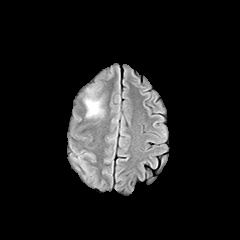
FLAIR MR.
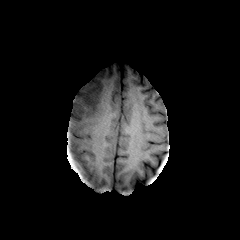
T1-weighted MRI of the same slice.
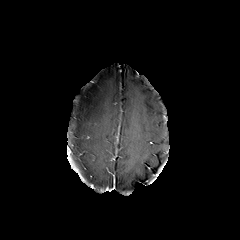
Same slice, post-contrast T1-weighted magnetic resonance.
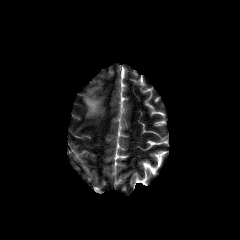
T2-weighted MRI.
Head. 240x240.
Edema: x1=85, y1=88, x2=104, y2=119.